Magnetic resonance 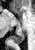
Posterior hippocampus at (left=10, top=33, right=24, bottom=42).